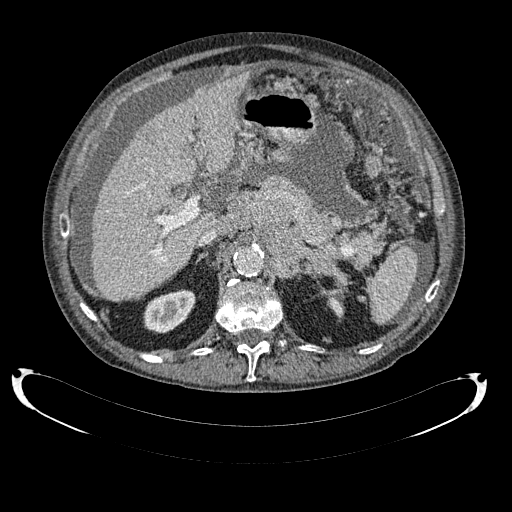
512x512 px | CT image

Kidney: (144, 290, 194, 332), (329, 297, 342, 315).
Liver: (91, 71, 249, 299).